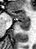
MRI slice
{
  "posterior_hippocampus": [
    "region(16, 21, 29, 30)"
  ],
  "anterior_hippocampus": [
    "region(8, 8, 29, 21)"
  ]
}